Image width 350 mm | Abdomen | CT scan slice 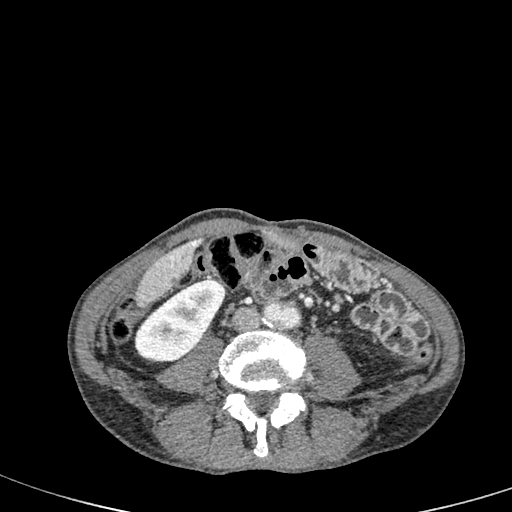
The kidney lies within (136, 280, 224, 360). The liver is bounded by (137, 237, 203, 306).